Slice 39/81; Computed tomography; Abdomen; 512x512 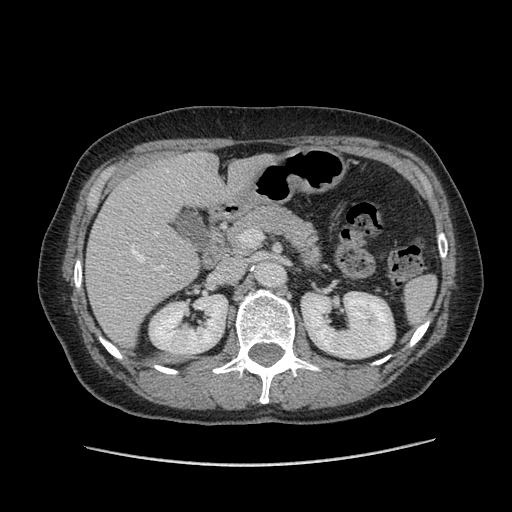
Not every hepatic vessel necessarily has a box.
Segmented structures:
- hepatic vessel: {"x1": 154, "y1": 233, "x2": 157, "y2": 235}